CT image. 512x512 px. 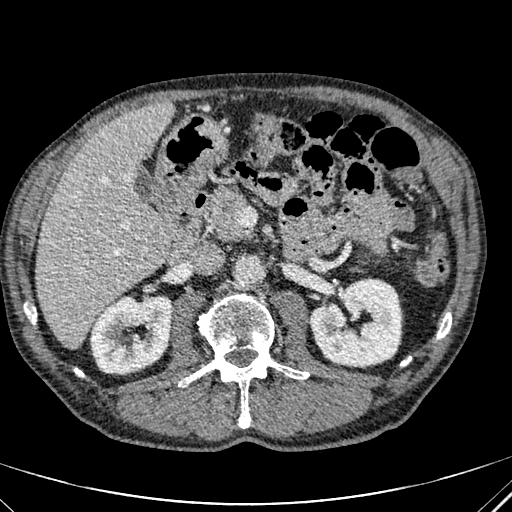

2 kidney regions are located at bbox(91, 297, 171, 373); bbox(311, 280, 400, 365). The liver is located at bbox(36, 101, 173, 348).